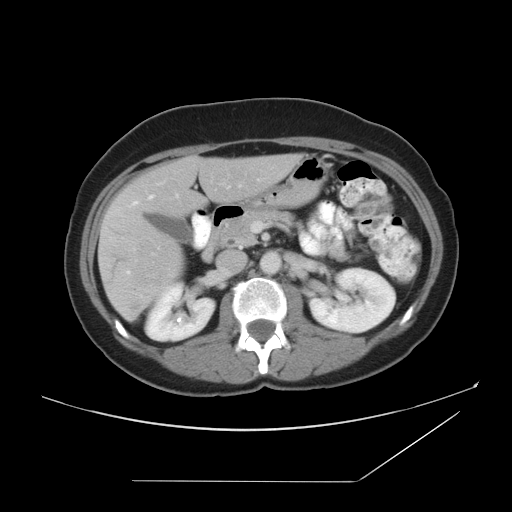
CT scan slice

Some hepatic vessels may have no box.
Hepatic vessel at 132:201:137:205, 148:195:153:199, 227:186:230:188, 158:182:163:184, 239:185:240:187, 133:248:134:251, 257:179:258:180, 176:194:178:197, 126:271:129:273, 140:295:141:296, 152:252:154:255.